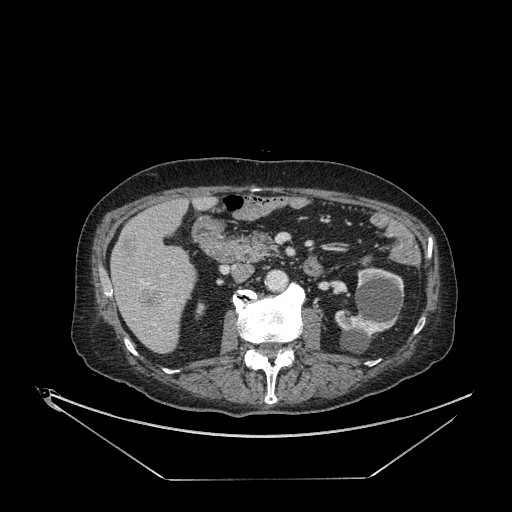
Liver, Computed tomography
Liver: rect(194, 197, 217, 208); rect(111, 199, 195, 353).
Kidney: rect(335, 311, 394, 336); rect(321, 281, 346, 293); rect(358, 268, 403, 291).
Hepatic lesion: rect(139, 290, 160, 313); rect(120, 237, 136, 257).